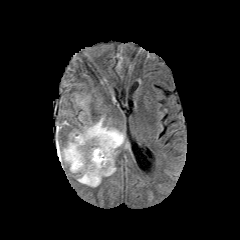
FLAIR MR image.
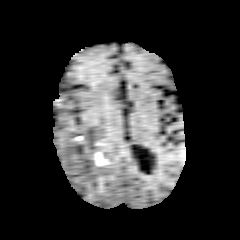
T1-weighted MR image of the same slice.
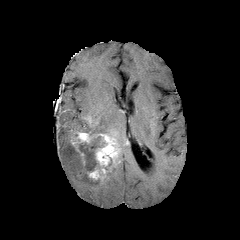
Post-contrast T1-weighted MR image.
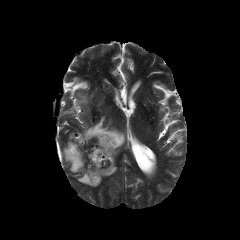
T2-weighted MR.
Brain
3 enhancing tumor regions appear at (x1=96, y1=132, x2=119, y2=165), (x1=89, y1=170, x2=99, y2=179), (x1=77, y1=132, x2=91, y2=141). 3 edema regions are bounded by (x1=58, y1=133, x2=116, y2=187), (x1=74, y1=94, x2=86, y2=108), (x1=82, y1=117, x2=125, y2=139).